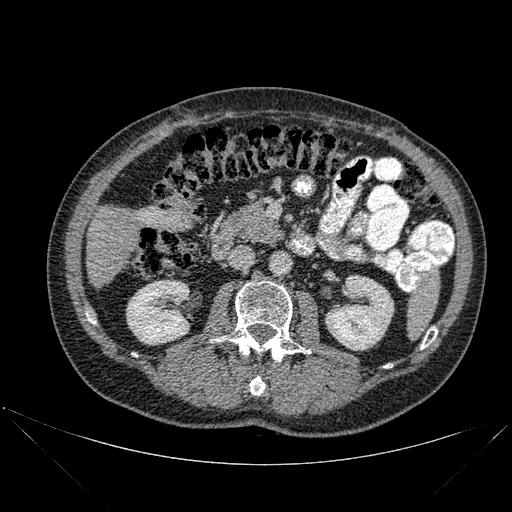
CT

Kidney at <box>326,275,393,350</box>, <box>127,280,188,344</box>.
Liver at <box>86,206,140,286</box>.
Bone at <box>250,376,265,394</box>, <box>212,281,310,361</box>, <box>421,327,437,349</box>.